Image size 240x240. Slice 51/155.
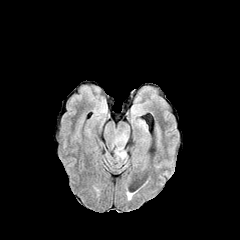
FLAIR magnetic resonance.
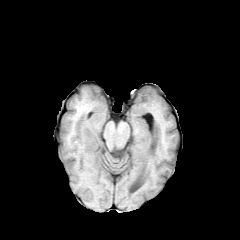
T1-weighted MR.
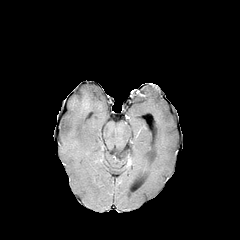
Same slice, post-contrast T1-weighted MRI.
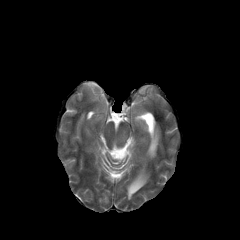
T2-weighted magnetic resonance of the same slice.
The edema is bounded by <box>112,134,128,163</box>.